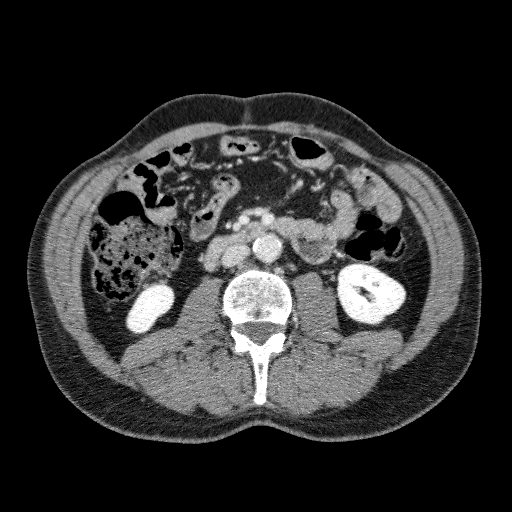 CT | Abdomen

2 kidney regions are located at <box>127,285,173,332</box>, <box>338,264,404,323</box>.